Liver | 512x512 px | CT

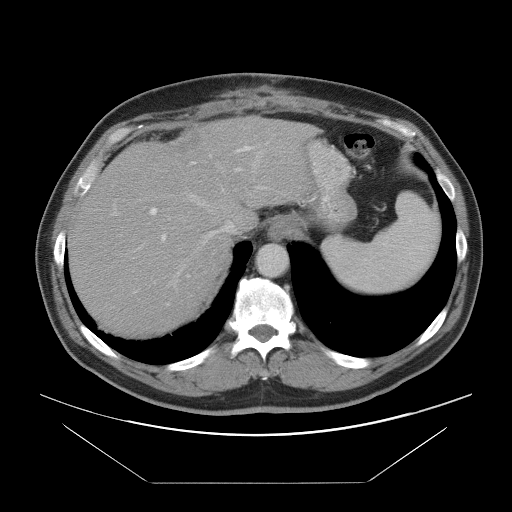 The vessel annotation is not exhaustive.
liver_tumor:
  - box(171, 134, 198, 152)
hepatic_vessel:
  - box(237, 146, 251, 151)
  - box(166, 303, 168, 304)
  - box(258, 186, 264, 187)
  - box(135, 290, 136, 292)
  - box(210, 154, 212, 157)
  - box(228, 221, 232, 224)
  - box(202, 242, 203, 244)
  - box(236, 168, 239, 170)
  - box(162, 235, 165, 239)
  - box(191, 161, 194, 163)
  - box(172, 272, 178, 287)
  - box(113, 211, 116, 214)
  - box(150, 208, 156, 213)